Abdomen. CT slice. Field of view 392 mm wide, 2.50 mm slice spacing.

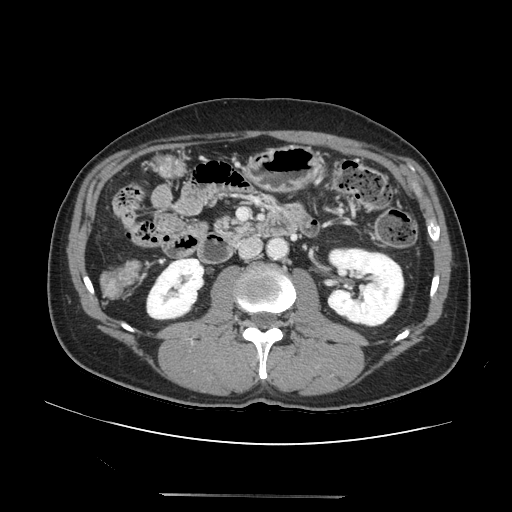 Pancreas: bounding box l=214, t=215, r=253, b=239.